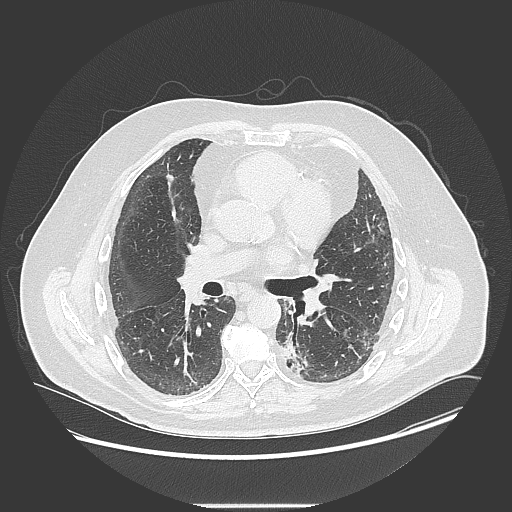
CT. 512x512. Findings:
- lung tumor: 279,299,314,379